36x48 | MR image | Slice 15 of 37
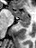 posterior_hippocampus:
  - [18, 19, 29, 26]
anterior_hippocampus:
  - [13, 11, 29, 19]